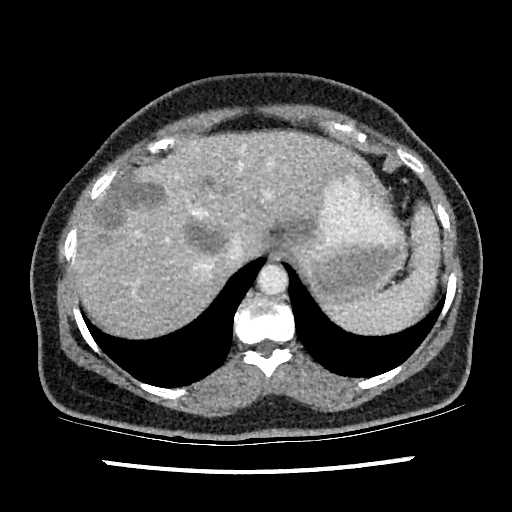

CT slice

Liver — 76:131:382:335.
Focal liver lesion — 97:174:163:229, 204:176:215:188, 186:224:227:252, 100:235:109:242.